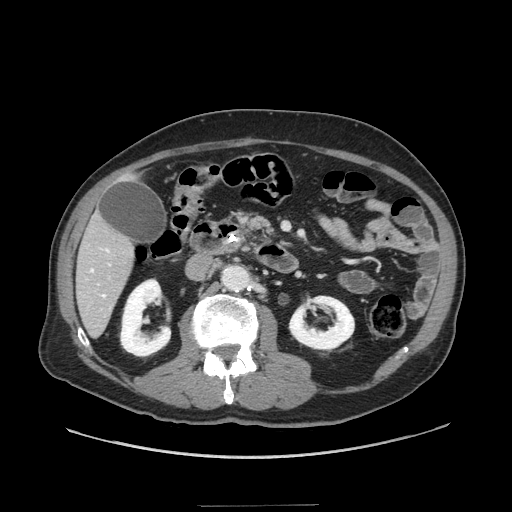

512x512, CT image

Findings:
- pancreas: <box>247,217,267,229</box>